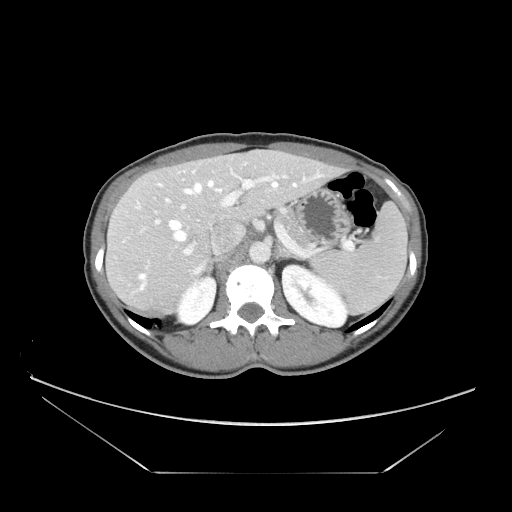 512x512. CT slice. Abdomen.
The pancreas appears at box(279, 211, 311, 247).